Computed tomography; 512x512 px 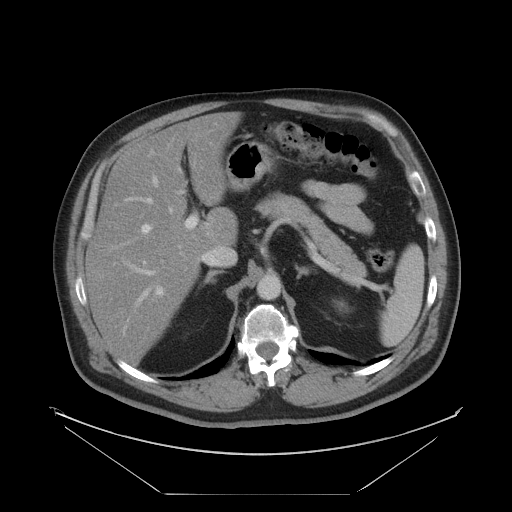

{"pancreas": ["x1=255 y1=193 x2=369 y2=278"]}